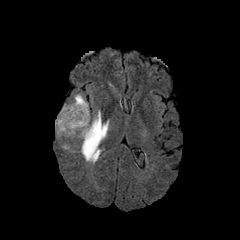
FLAIR magnetic resonance.
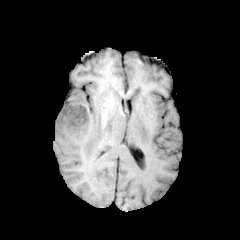
T1-weighted magnetic resonance.
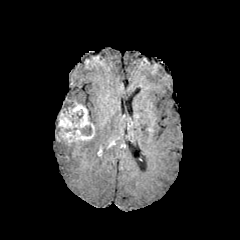
Same slice, post-contrast T1-weighted MR image.
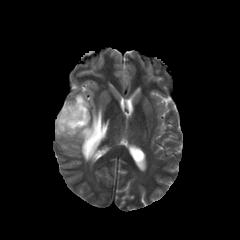
T2-weighted MR.
Head; 240x240
The non-enhancing tumor core is located at rect(80, 125, 91, 135). The enhancing tumor lies within rect(56, 105, 94, 141). The edema appears at rect(60, 93, 109, 164).